Slice 45/230, CT slice, Pelvis
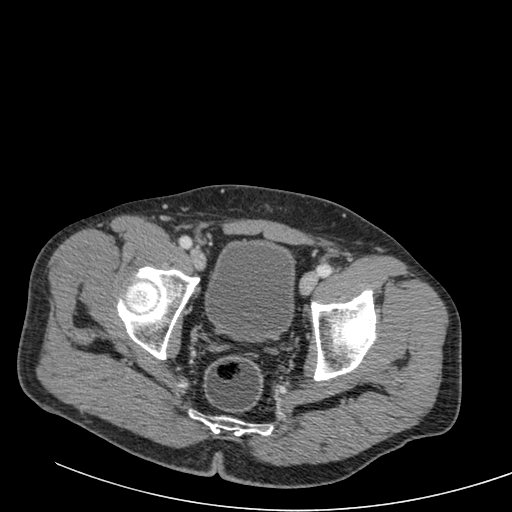 urinary_bladder:
  - 205 240 294 341